Abdomen, CT image 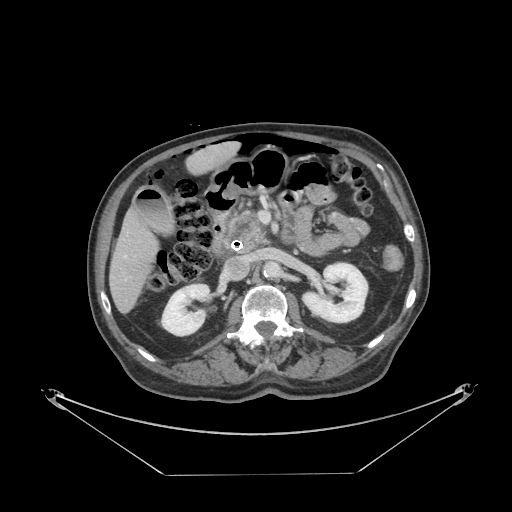

Pancreas at x1=229 y1=212 x2=264 y2=252.
Pancreatic tumor at x1=233 y1=221 x2=250 y2=239.